Abdomen; CT image; Image width 367 mm
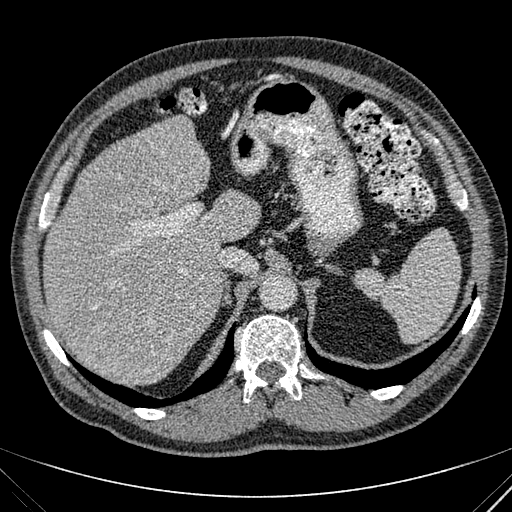 focal_liver_lesion:
  - 93, 341, 114, 362
liver:
  - 45, 118, 258, 383